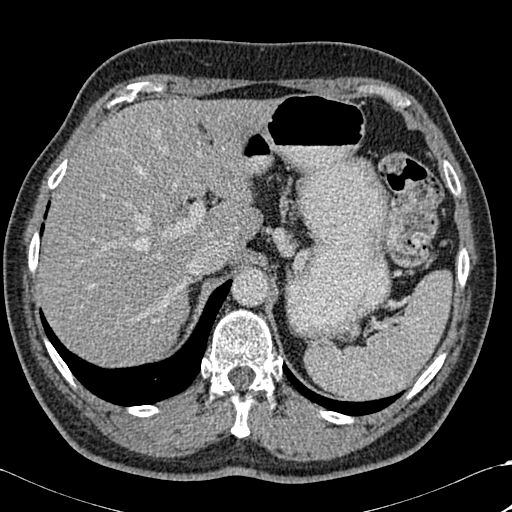

CT
bone: 408,354,444,397; 128,405,157,416; 29,233,39,270; 46,341,73,384; 109,83,142,106; 321,411,352,423; 445,164,460,194; 48,162,66,188; 458,249,468,285; 201,310,282,436 | liver: 39,99,273,367; 198,201,259,246 | lung: 283,363,403,415; 40,279,231,406